CT image, Slice 243 of 427, 512x512 px
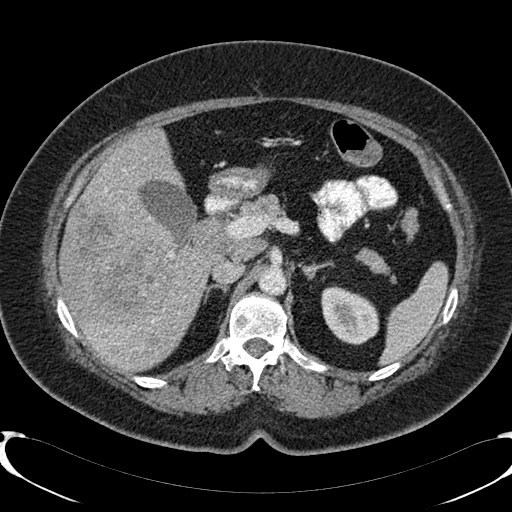

2 focal liver lesion regions are located at (x1=62, y1=202, x2=171, y2=322), (x1=149, y1=338, x2=158, y2=345). 3 liver regions are located at (x1=62, y1=215, x2=72, y2=259), (x1=60, y1=264, x2=70, y2=309), (x1=78, y1=129, x2=214, y2=370). The kidney is at (x1=322, y1=288, x2=377, y2=343).